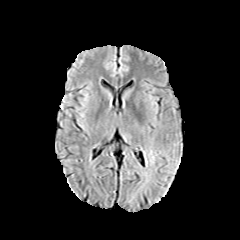
FLAIR MR image.
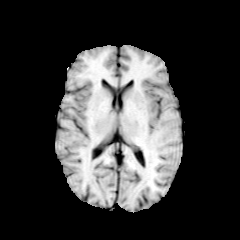
Same slice, T1-weighted MRI.
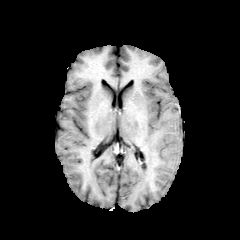
Post-contrast T1-weighted MR.
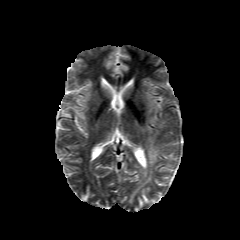
Same slice, T2-weighted MR image.
240x240 px, Brain
edema: box(144, 148, 157, 165)